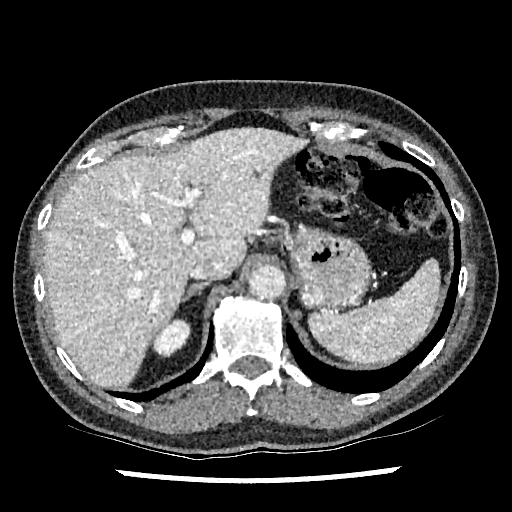

Abdomen; Image size 512x512; CT scan slice
Liver: [x1=43, y1=128, x2=308, y2=386].
Kidney: [x1=156, y1=322, x2=188, y2=353].